Slice 27/141. Abdomen. Computed tomography.

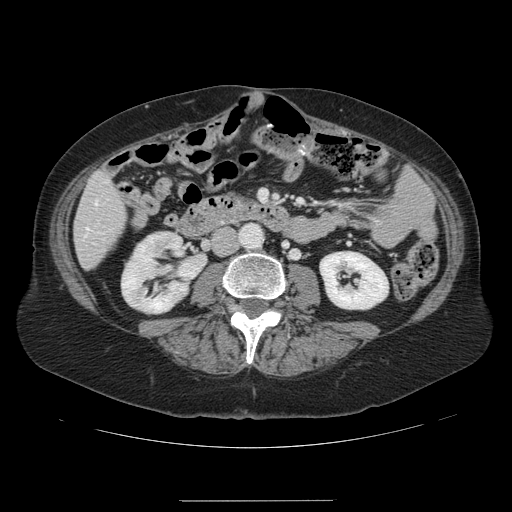 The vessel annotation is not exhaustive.
2 hepatic vessel regions appear at left=86, top=227, right=88, bottom=229; left=95, top=200, right=96, bottom=205.